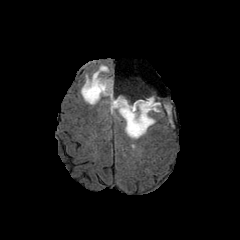
FLAIR MR.
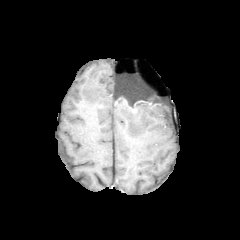
Same slice, T1-weighted MR image.
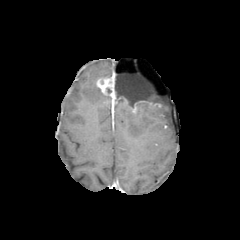
Same slice, post-contrast T1-weighted MR.
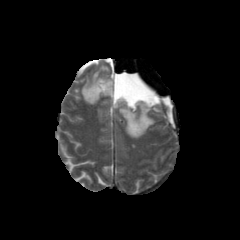
T2-weighted MR image of the same slice.
Edema: bounding box 80, 63, 111, 104; 103, 96, 110, 111; 114, 76, 117, 93; 114, 100, 160, 138.
Non-enhancing tumor core: bounding box 116, 82, 156, 109.
Enhancing tumor: bounding box 96, 72, 116, 116.